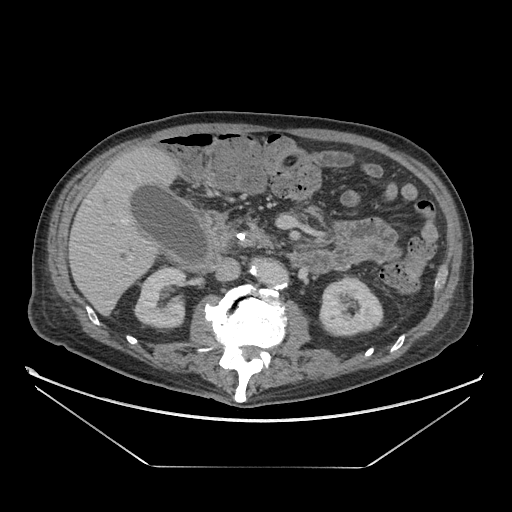
Computed tomography, 512x512 px
The pancreas lies within 241 229 272 246. The pancreatic tumor lies within 251 231 266 242.